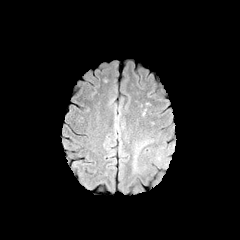
FLAIR magnetic resonance.
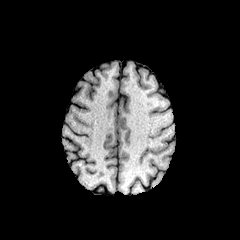
T1-weighted MR.
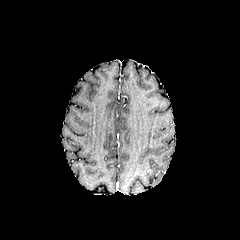
Post-contrast T1-weighted MR.
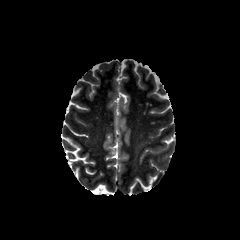
Same slice, T2-weighted magnetic resonance.
The edema appears at (x1=137, y1=140, x2=146, y2=151).